CT; Field of view 383 mm wide, 1.50 mm slice spacing

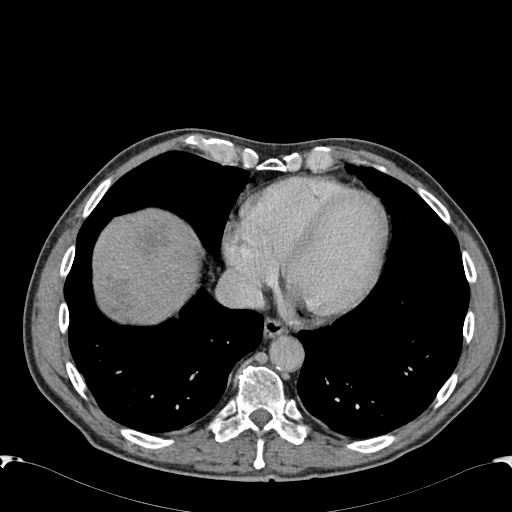

The liver lies within (94, 212, 200, 323). 2 focal liver lesion regions are bounded by (105, 279, 127, 313), (138, 228, 165, 252).